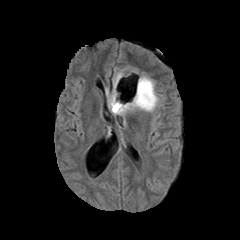
FLAIR MR.
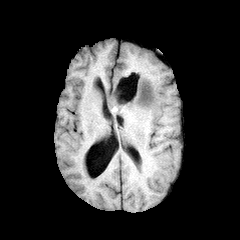
Same slice, T1-weighted MRI.
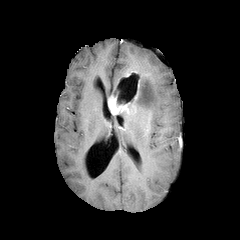
Post-contrast T1-weighted MRI.
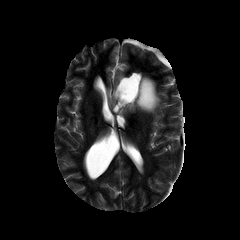
T2-weighted magnetic resonance.
<segmentation>
  <edema>rect(105, 67, 161, 112)</edema>
  <enhancing_tumor>rect(108, 95, 135, 114)</enhancing_tumor>
  <non-enhancing_tumor_core>rect(136, 86, 150, 99)</non-enhancing_tumor_core>
</segmentation>